Liver; Computed tomography; Slice 404/816 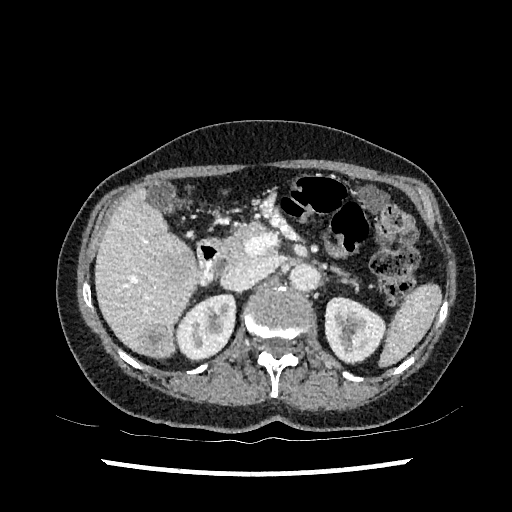
Segmented structures:
- liver: 149 342 174 356, 96 188 197 353
- liver lesion: 167 253 192 281, 141 326 173 354
- kidney: 325 298 384 361, 177 295 235 358